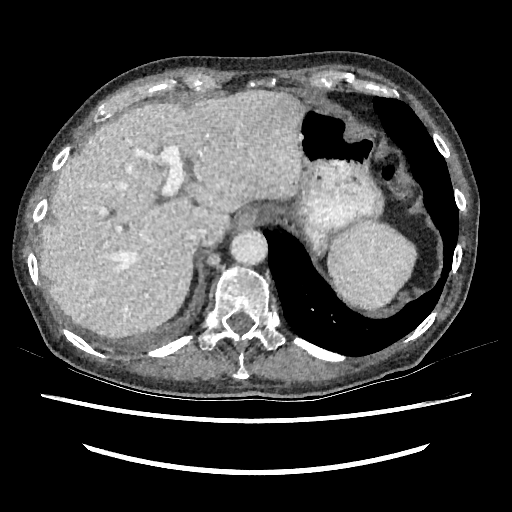
CT | Abdomen

<segmentation>
  <liver>{"x1": 40, "y1": 91, "x2": 301, "y2": 338}</liver>
</segmentation>